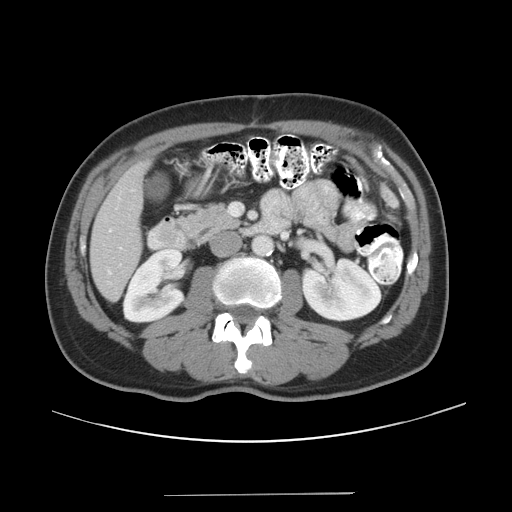 Computed tomography
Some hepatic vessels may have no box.
<segmentation>
  <hepatic_vessel>131, 190, 134, 190; 108, 270, 111, 273; 109, 229, 110, 231</hepatic_vessel>
</segmentation>